FLAIR MR.
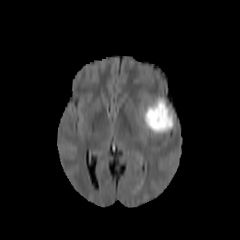
T1-weighted MR.
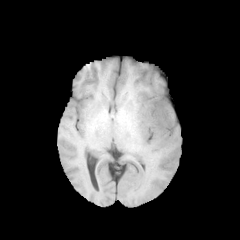
Post-contrast T1-weighted MR.
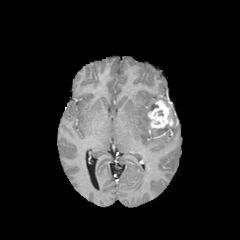
T2-weighted magnetic resonance.
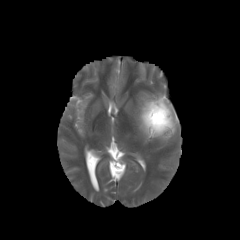
Head
edema: (135, 95, 175, 143) | non-enhancing tumor core: (147, 127, 171, 132) | enhancing tumor: (147, 99, 177, 129)